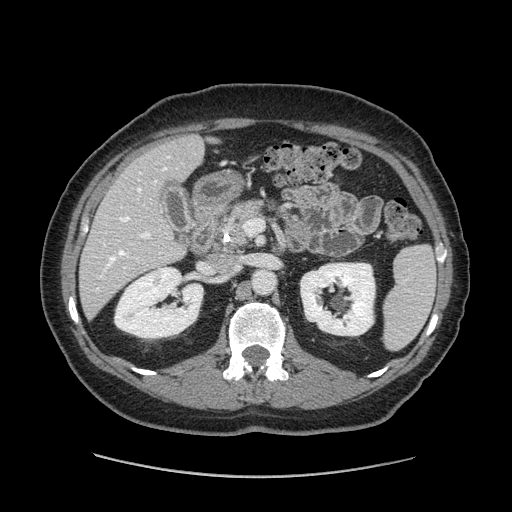 Abdomen. CT image. Image size 512x512. Segmented structures:
- pancreas: l=280, t=209, r=302, b=237; l=225, t=201, r=261, b=245